Head | Image width 240 mm
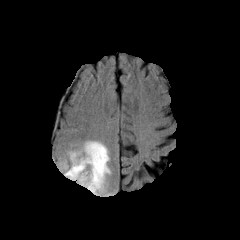
FLAIR MRI.
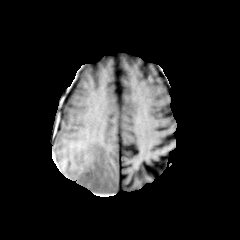
Same slice, T1-weighted MRI.
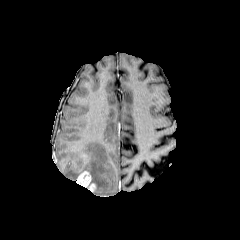
Post-contrast T1-weighted MRI of the same slice.
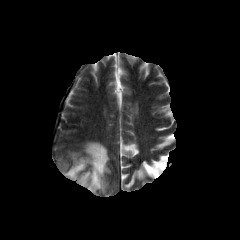
T2-weighted magnetic resonance.
Edema = [64, 141, 110, 193].
Enhancing tumor = [76, 171, 95, 191].